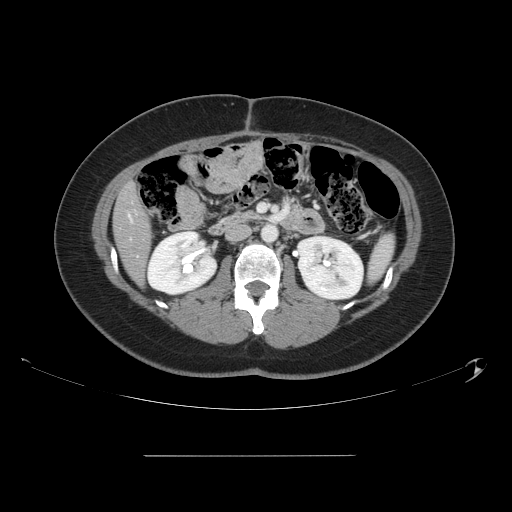 512x512, CT image, Abdomen
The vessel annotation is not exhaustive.
{"hepatic_vessel": ["bbox=[128, 214, 129, 216]"]}